CT scan slice. Image size 512x512. Abdomen. Slice 424 of 811.

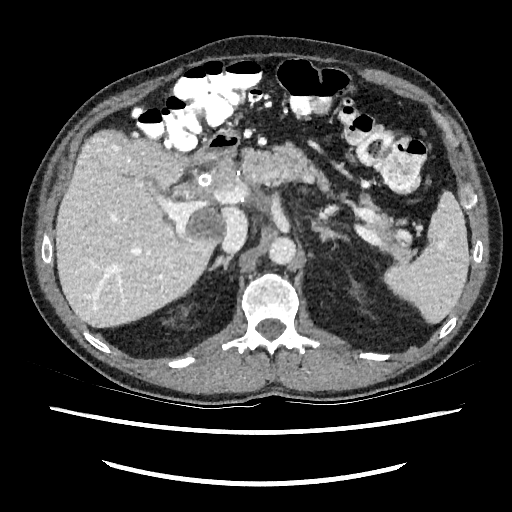 3 liver regions are bounded by (223,167,233,184), (56,131,219,325), (171,187,187,199). 3 focal liver lesion regions are located at (176,183,196,198), (213,161,232,185), (188,209,222,240).